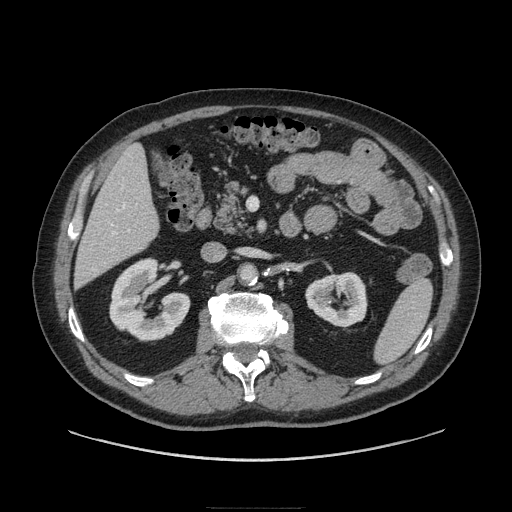
Computed tomography

pancreas:
  - <bbox>214, 181, 248, 233</bbox>